FLAIR magnetic resonance.
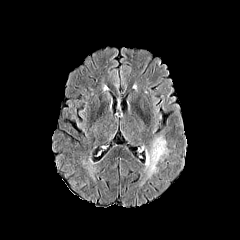
T1-weighted magnetic resonance.
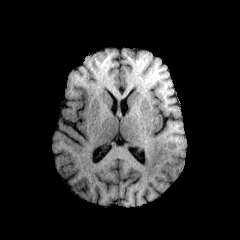
Post-contrast T1-weighted MR image.
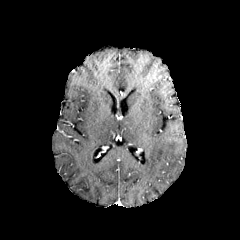
T2-weighted magnetic resonance.
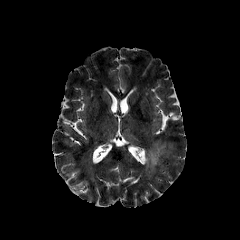
Brain
Edema = left=145, top=137, right=166, bottom=175.